Slice 12 of 47 | CT slice | Liver
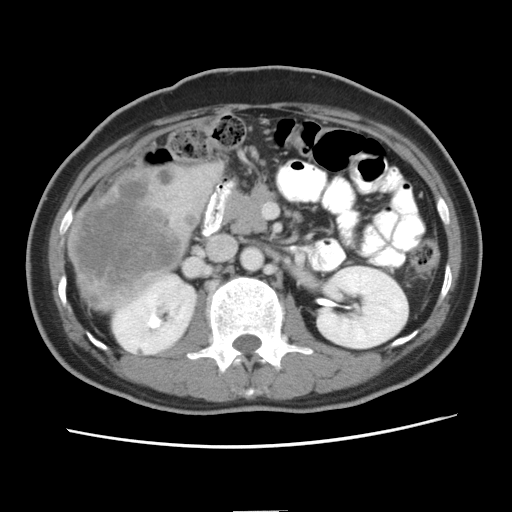

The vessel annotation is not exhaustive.
Findings:
• liver tumor: (71, 166, 198, 307)